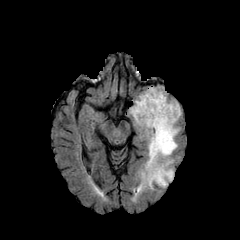
FLAIR MR.
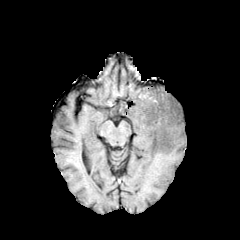
T1-weighted MRI.
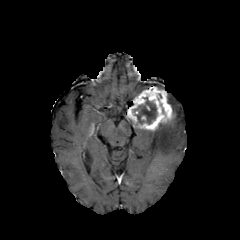
Post-contrast T1-weighted MR.
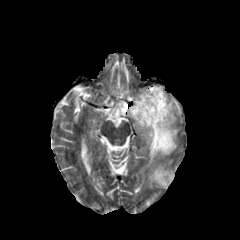
T2-weighted MR.
2 edema regions are bounded by box(147, 165, 173, 186); box(142, 98, 181, 177). The non-enhancing tumor core appears at box(136, 97, 156, 122). The enhancing tumor is bounded by box(127, 86, 175, 131).